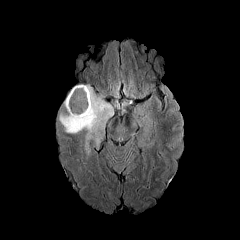
FLAIR magnetic resonance.
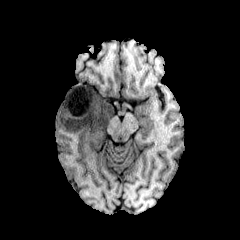
T1-weighted MR image.
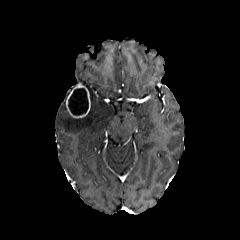
Same slice, post-contrast T1-weighted MR image.
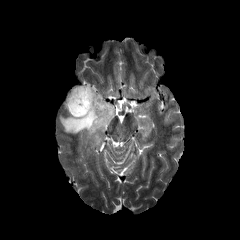
T2-weighted magnetic resonance.
Head.
edema:
  - 58:85:113:155
enhancing_tumor:
  - 66:86:90:118
non-enhancing_tumor_core:
  - 68:88:88:115